Abdomen. CT slice.

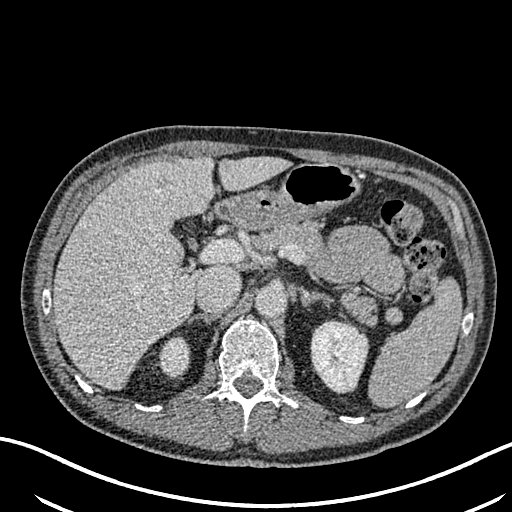 Liver — [x1=219, y1=156, x2=293, y2=190], [x1=55, y1=158, x2=212, y2=388].
Focal liver lesion — [x1=156, y1=175, x2=173, y2=188].
Kidney — [x1=161, y1=339, x2=187, y2=372], [x1=312, y1=322, x2=366, y2=391].